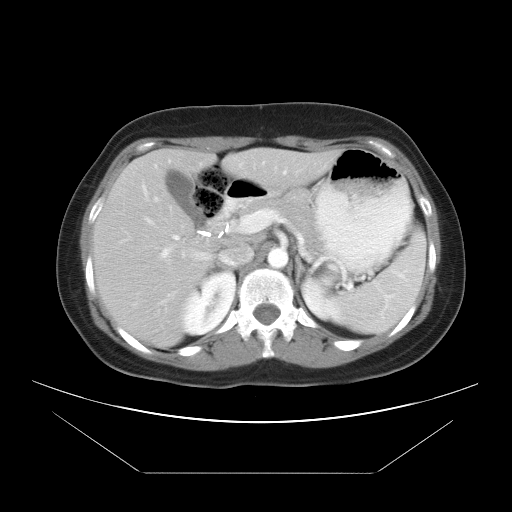 Computed tomography | Liver
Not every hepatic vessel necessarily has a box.
<segmentation>
  <hepatic_vessel>(192, 252, 196, 258), (143, 186, 146, 193), (182, 252, 184, 256), (223, 221, 233, 232), (145, 217, 152, 224), (160, 246, 173, 259), (199, 232, 202, 235), (172, 234, 179, 240), (240, 210, 272, 231)</hepatic_vessel>
</segmentation>